512x512; Abdomen; Slice 31/75; CT image

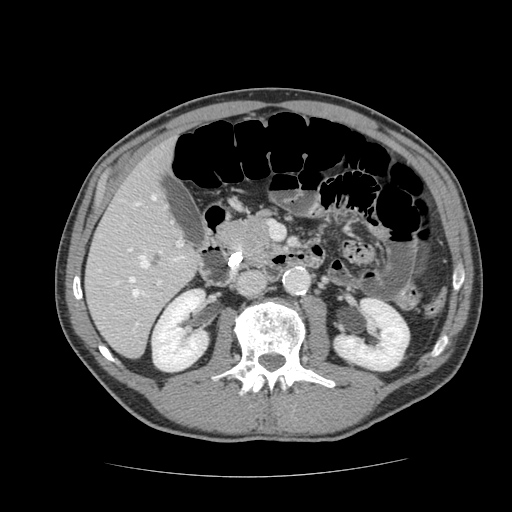 The pancreas is at (221,208,274,273). The pancreatic tumor appears at (240,219,267,242).